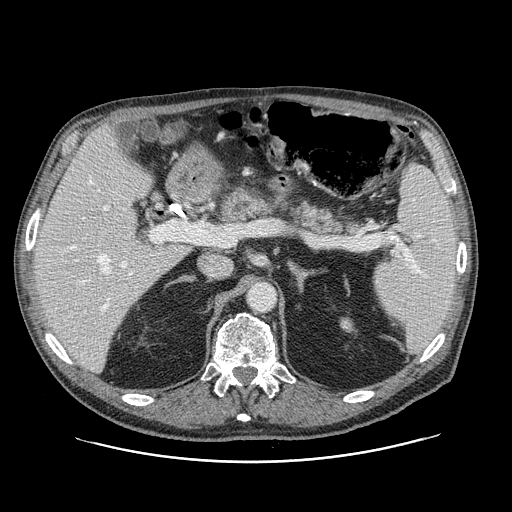

CT scan slice
pancreas: [222, 193, 357, 234]